FLAIR MR image.
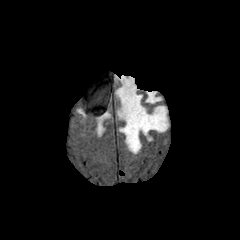
T1-weighted magnetic resonance.
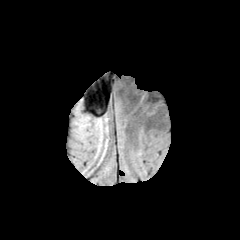
Post-contrast T1-weighted MR image.
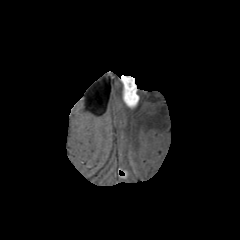
T2-weighted MR.
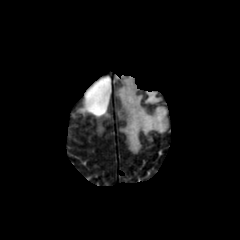
Head, 240x240 px
Enhancing tumor: 121,76,139,107.
Edema: 115,86,168,153.